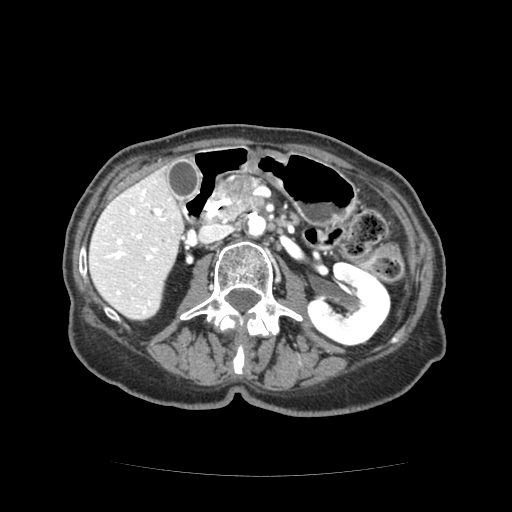
CT slice; 512x512

Pancreatic tumor: bounding box (x1=224, y1=177, x2=256, y2=210).
Pancreas: bounding box (x1=216, y1=175, x2=262, y2=215).